Slice 155/276; CT image; Liver

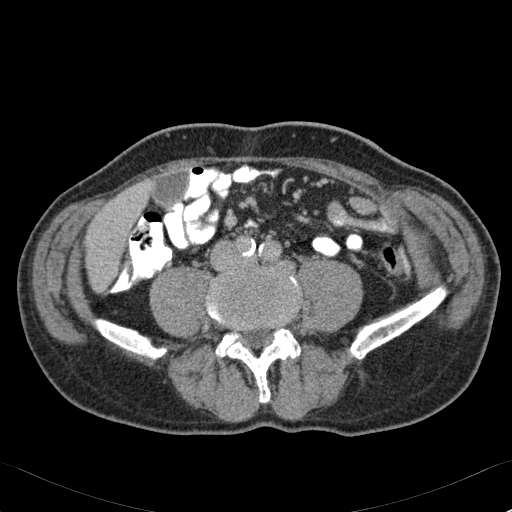
The liver is bounded by (x1=86, y1=180, x2=148, y2=291).